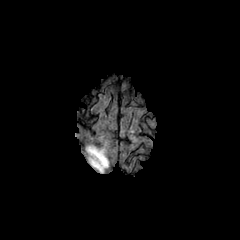
FLAIR MR.
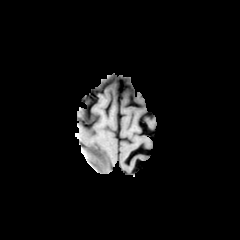
Same slice, T1-weighted MRI.
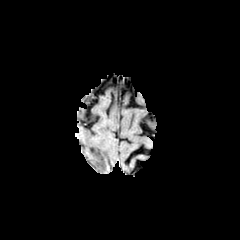
Same slice, post-contrast T1-weighted MR image.
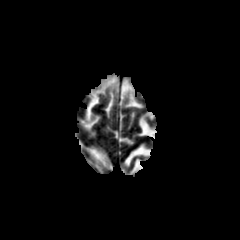
T2-weighted MRI.
240x240 px. Head.
Edema = l=86, t=146, r=108, b=172.